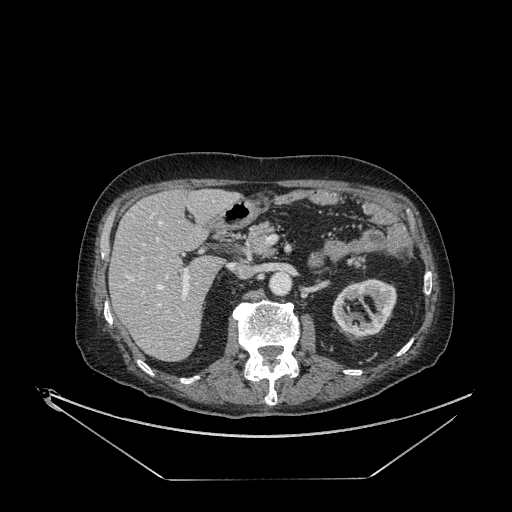

Abdomen, 512x512 px, CT
Liver at box=[109, 190, 238, 361].
Kidney at box=[333, 279, 396, 337].